CT image.

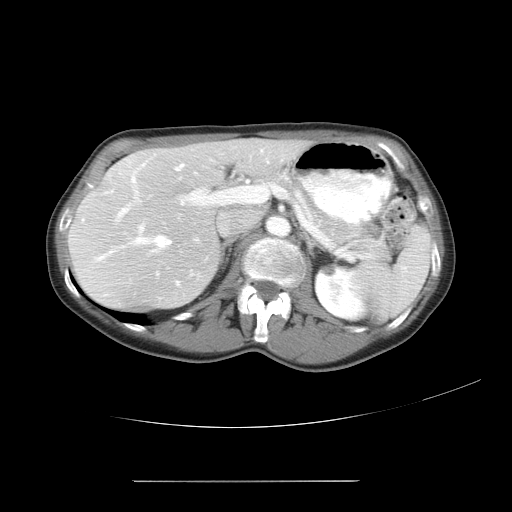

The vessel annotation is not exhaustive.
14 hepatic vessel regions appear at (175, 281, 178, 284), (260, 150, 262, 151), (115, 204, 129, 220), (134, 189, 138, 201), (265, 159, 268, 162), (95, 251, 111, 260), (189, 271, 192, 274), (105, 190, 112, 193), (194, 172, 195, 174), (175, 164, 182, 169), (131, 162, 144, 182), (133, 224, 170, 246), (156, 272, 158, 274), (180, 181, 274, 204).